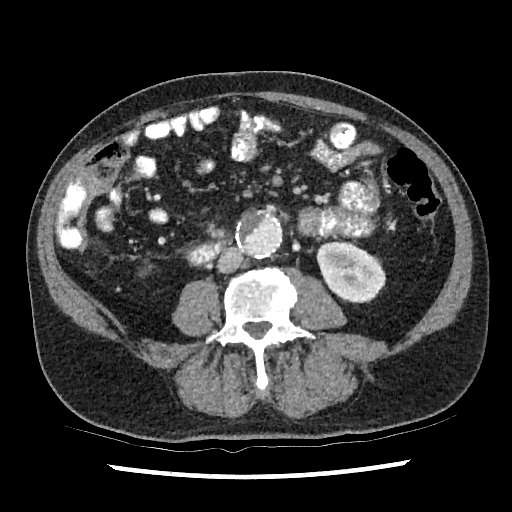 Abdomen | 512x512 | Computed tomography
Kidney: bounding box region(320, 244, 385, 302).